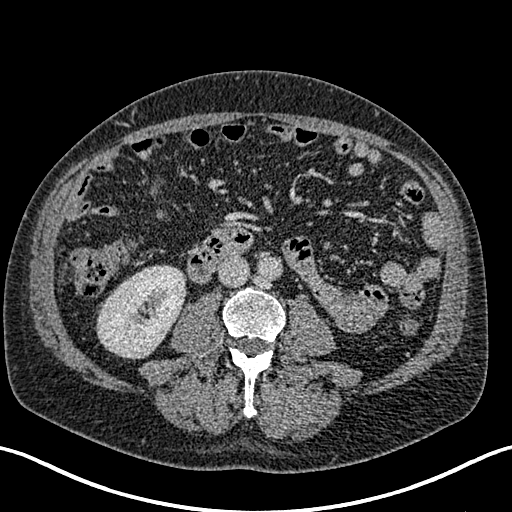
Abdomen | Computed tomography

Kidney: rect(98, 266, 184, 357).